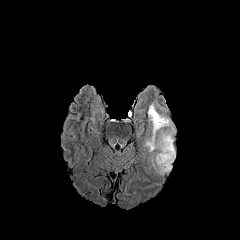
FLAIR magnetic resonance.
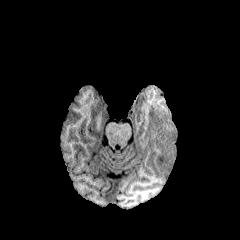
T1-weighted MR.
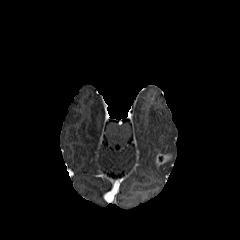
Post-contrast T1-weighted MRI.
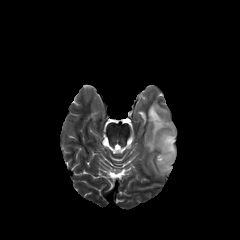
T2-weighted MR of the same slice.
Brain
{
  "edema": [
    "left=143, top=103, right=176, bottom=175"
  ],
  "enhancing_tumor": [
    "left=155, top=154, right=172, bottom=166"
  ]
}